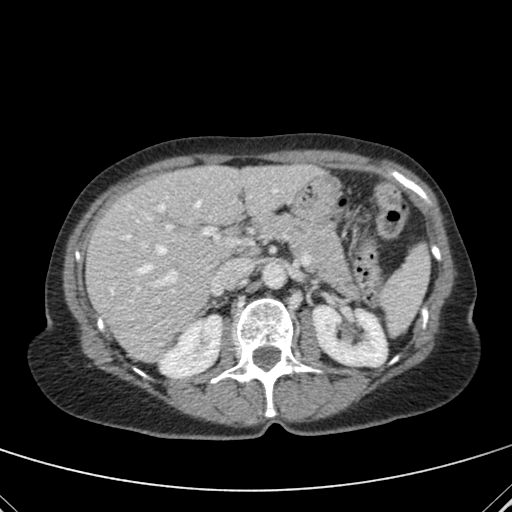 Computed tomography

Annotated regions:
* kidney: left=313, top=307, right=386, bottom=365; left=160, top=316, right=220, bottom=375
* liver: left=86, top=164, right=317, bottom=361